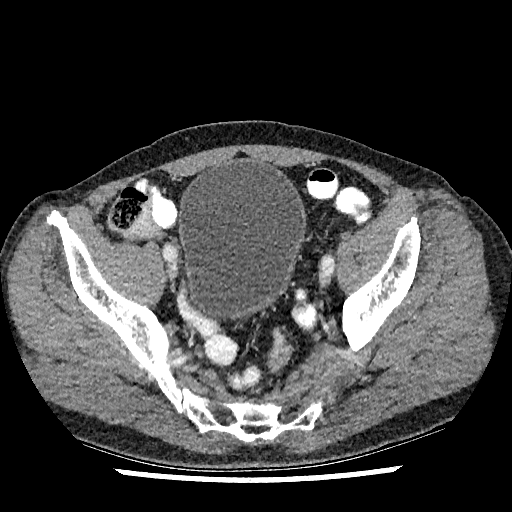
CT scan slice, Image size 512x512

<segmentation>
  <urinary_bladder>bbox=[179, 161, 303, 320]</urinary_bladder>
</segmentation>